Image width 700 mm | CT image

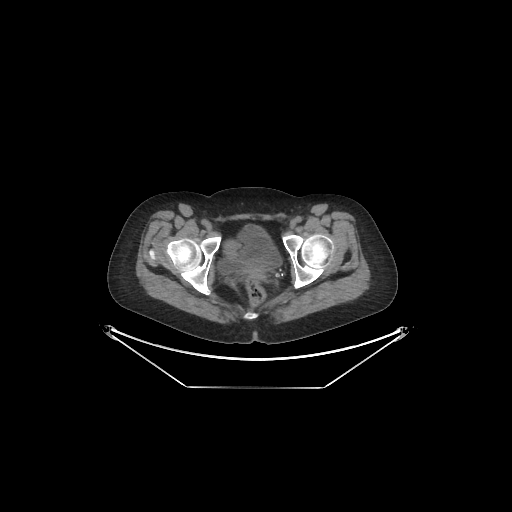

Urinary bladder — x1=221 y1=224 x2=281 y2=273.